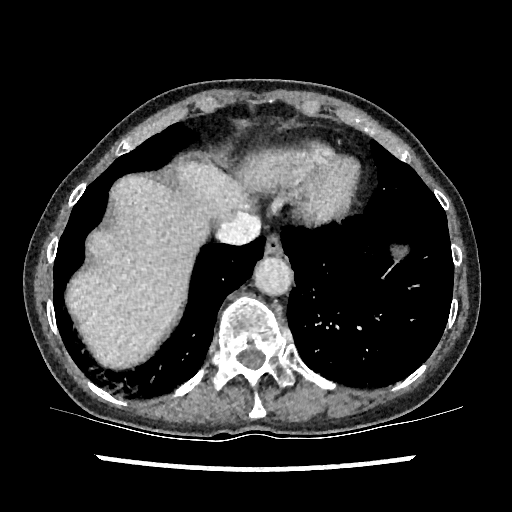

CT scan slice. 512x512 px. Liver. liver:
  - l=66, t=156, r=277, b=366